FLAIR magnetic resonance.
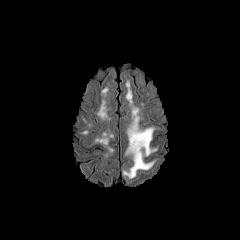
T1-weighted MRI.
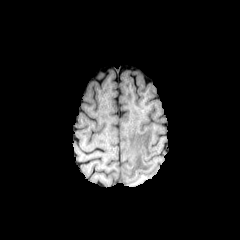
Post-contrast T1-weighted magnetic resonance.
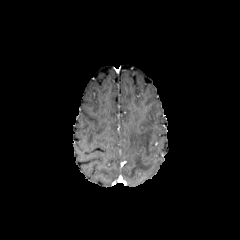
T2-weighted MRI.
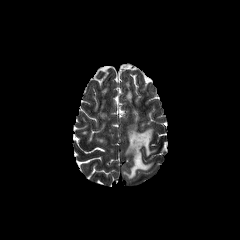
<segmentation>
  <edema>126 82 131 103, 123 108 156 179, 95 139 107 145, 97 102 105 119</edema>
</segmentation>